CT. Slice 41 of 105. 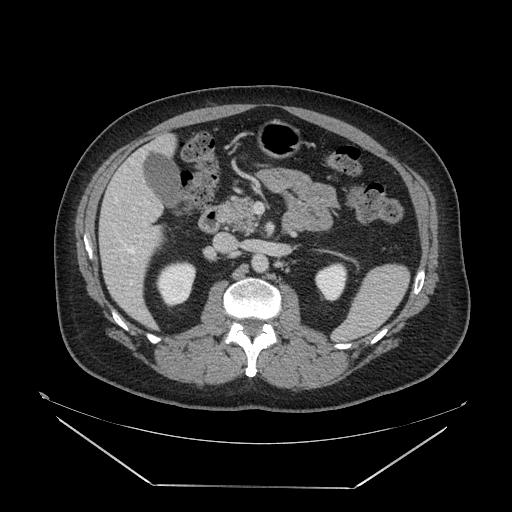

The pancreas is bounded by left=226, top=201, right=252, bottom=226.